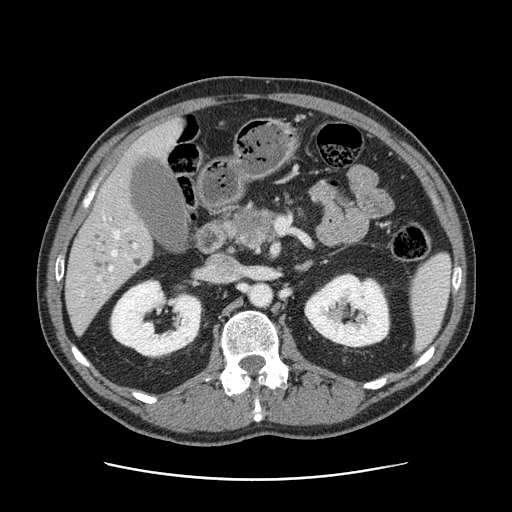
Abdomen, CT
Pancreas — box=[221, 208, 276, 248].
Pancreatic tumor — box=[232, 212, 273, 241].